MRI. Slice 11 of 36. Field of view 34 mm wide, 1.00 mm slice spacing. Medial temporal lobe.

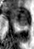 anterior hippocampus: rect(11, 10, 30, 23) | posterior hippocampus: rect(20, 24, 28, 25)